CT slice, Slice index 283, Image size 512x512 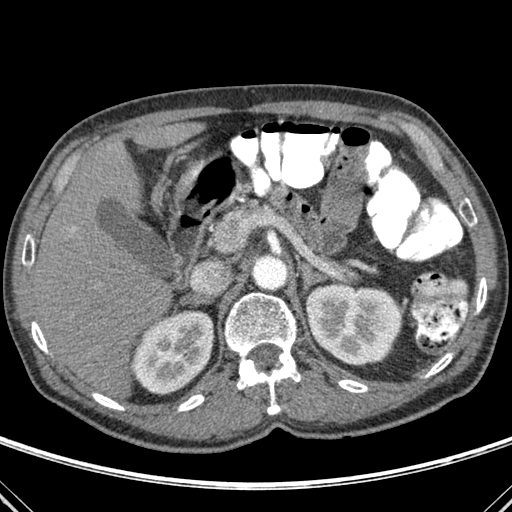

Liver: region(134, 123, 204, 147); region(33, 142, 170, 399).
Bone: region(476, 277, 486, 312); region(22, 234, 34, 265); region(92, 393, 123, 410); region(31, 322, 47, 352); region(225, 293, 300, 414); region(338, 380, 367, 392); region(425, 353, 452, 377); region(178, 394, 204, 411); region(460, 198, 476, 225).
Kidney: region(133, 312, 212, 392); region(307, 285, 400, 363).